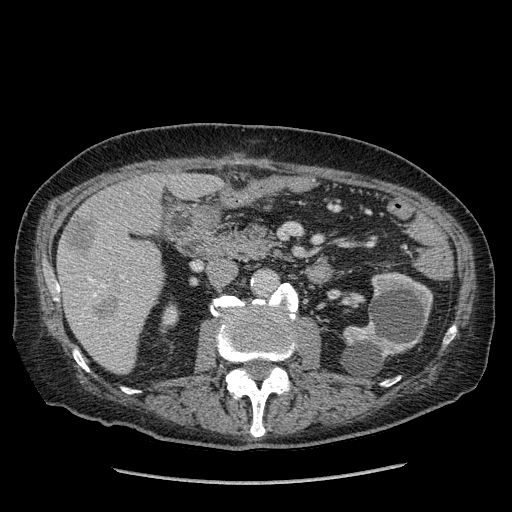

CT scan slice, 512x512 px
Kidney at box(372, 272, 432, 319); box(343, 321, 421, 357); box(163, 306, 176, 324).
Liver lesion at box(96, 295, 116, 318); box(68, 215, 96, 251).
Liver at box(58, 173, 223, 373).